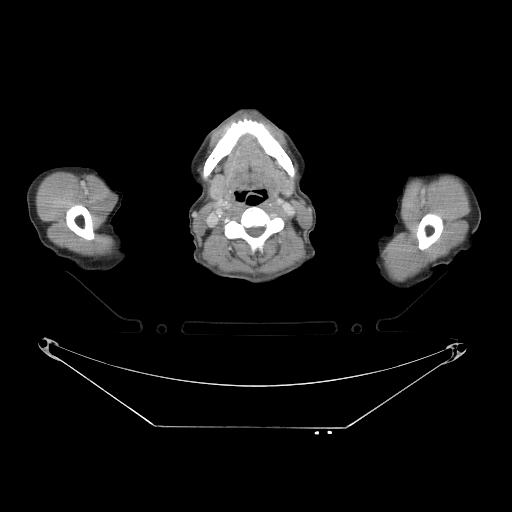 CT image

bone: <bbox>66, 205, 93, 239</bbox>, <bbox>204, 119, 294, 177</bbox>, <bbox>417, 214, 442, 249</bbox>, <bbox>225, 207, 283, 251</bbox>